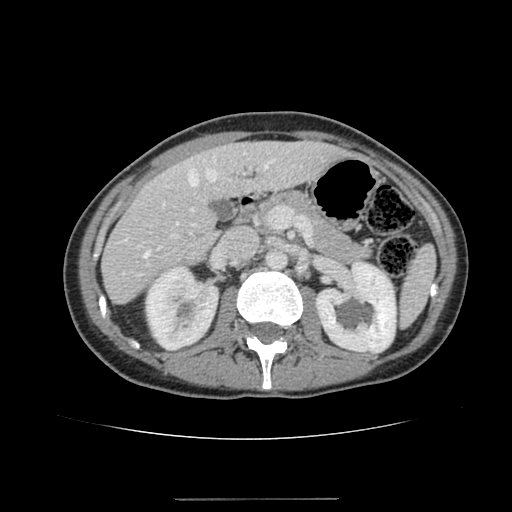
512x512 px, CT
The liver appears at <bbox>101, 140, 348, 305</bbox>. 2 kidney regions are located at <bbox>316, 262, 395, 352</bbox>, <bbox>146, 267, 217, 349</bbox>.